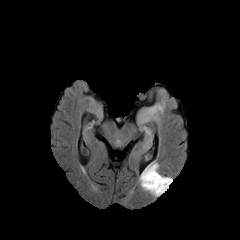
FLAIR MR.
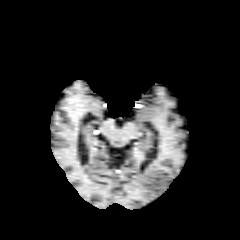
Same slice, T1-weighted MRI.
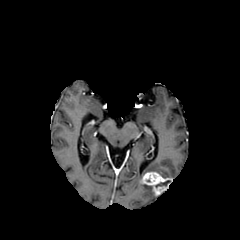
Post-contrast T1-weighted MR image of the same slice.
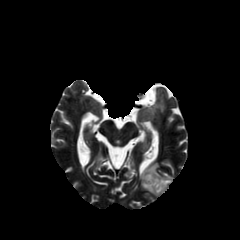
T2-weighted MR.
Image size 240x240
The non-enhancing tumor core lies within region(156, 180, 172, 187). The enhancing tumor is located at region(140, 172, 172, 195). The edema is located at region(138, 160, 164, 197).